FLAIR magnetic resonance.
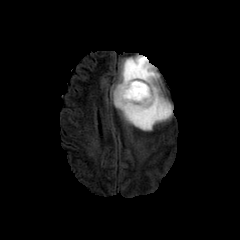
T1-weighted MRI.
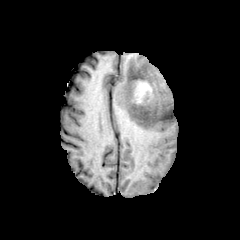
Post-contrast T1-weighted MR.
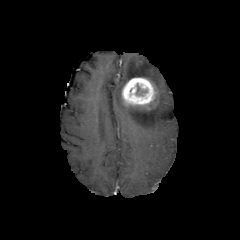
T2-weighted MR image.
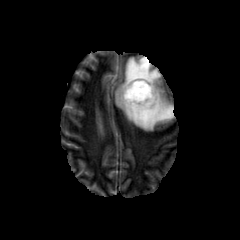
enhancing tumor: box(122, 77, 155, 109) | edema: box(113, 55, 172, 130) | non-enhancing tumor core: box(136, 85, 143, 95); box(128, 84, 159, 112)